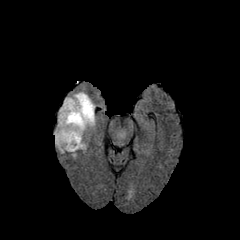
FLAIR MR image.
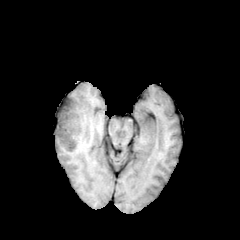
Same slice, T1-weighted MR.
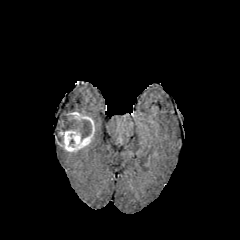
Post-contrast T1-weighted MRI.
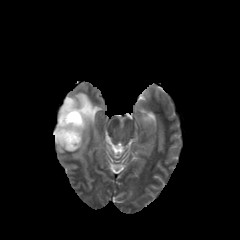
T2-weighted MR image of the same slice.
240x240
<segmentation>
  <non-enhancing_tumor_core>rect(54, 129, 63, 143); rect(58, 101, 91, 140)</non-enhancing_tumor_core>
  <enhancing_tumor>rect(56, 116, 94, 151)</enhancing_tumor>
  <edema>rect(71, 144, 88, 158); rect(55, 139, 66, 153); rect(58, 91, 96, 129)</edema>
</segmentation>